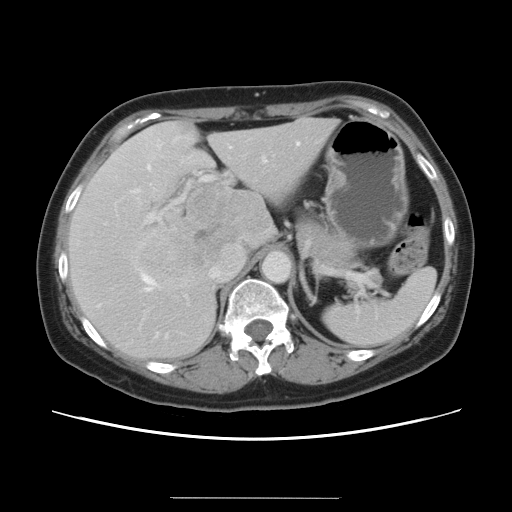
CT. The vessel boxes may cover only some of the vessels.
hepatic vessel: box(146, 214, 159, 222); box(183, 196, 184, 199); box(188, 135, 191, 140); box(210, 268, 217, 277); box(97, 305, 99, 307); box(297, 143, 298, 145); box(200, 176, 213, 181); box(229, 147, 230, 148); box(262, 158, 265, 163); box(147, 166, 149, 169); box(132, 190, 137, 192); box(155, 332, 157, 337); box(165, 334, 166, 337); box(141, 275, 153, 291) | liver tumor: box(140, 190, 262, 278)